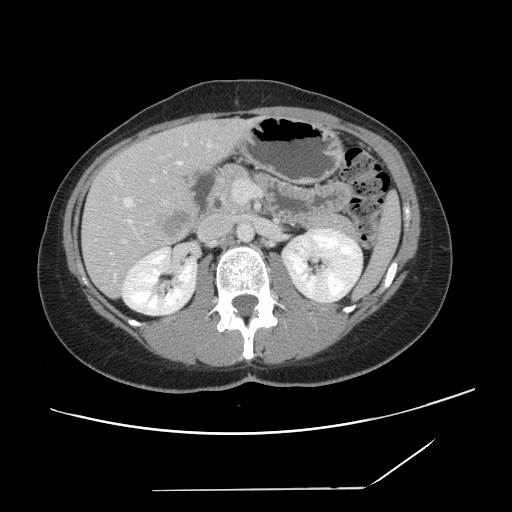 CT scan slice

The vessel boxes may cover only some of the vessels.
<segmentation>
  <liver_tumor>bbox(165, 214, 188, 233)</liver_tumor>
  <hepatic_vessel>bbox(132, 227, 134, 229); bbox(162, 201, 167, 204); bbox(177, 161, 181, 164); bbox(125, 219, 131, 224); bbox(114, 273, 115, 278); bbox(184, 141, 186, 145); bbox(151, 178, 154, 181); bbox(116, 174, 118, 177); bbox(124, 198, 132, 206); bbox(207, 142, 211, 146); bbox(110, 252, 112, 254); bbox(160, 156, 162, 158); bbox(122, 240, 125, 242)</hepatic_vessel>
</segmentation>